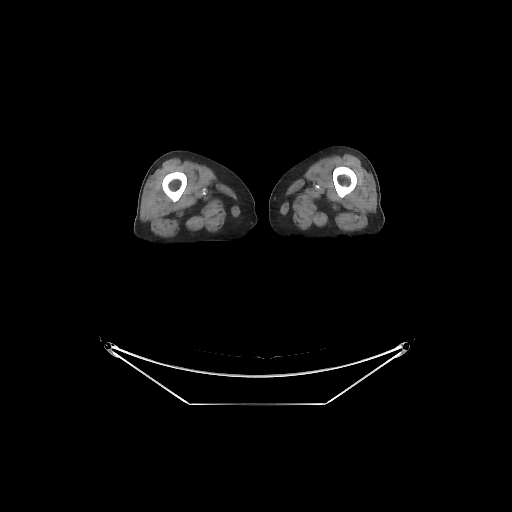
CT image

bone: <box>333,166,356,197</box>, <box>162,171,186,201</box>